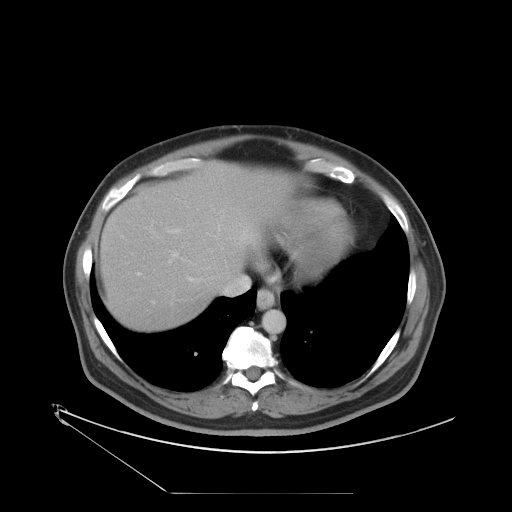 Computed tomography | Abdomen
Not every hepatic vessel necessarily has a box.
<segmentation>
  <hepatic_vessel>(221,275,246,294), (152,300,154,303), (225,263,226,266), (166,228,180,232), (210,277,213,278), (206,233,210,234), (137,273,141,275), (149,220,155,233), (187,277,203,281), (188,224,192,225), (169,251,195,264), (213,224,254,256)</hepatic_vessel>
</segmentation>